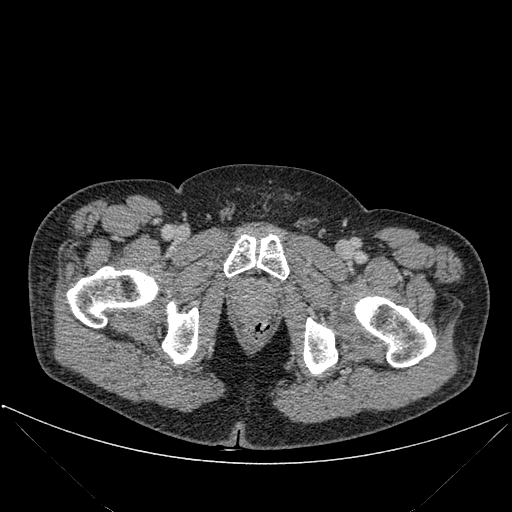
CT scan slice
bone: rect(303, 317, 337, 374); rect(224, 234, 289, 279); rect(354, 296, 435, 367); rect(67, 266, 158, 327); rect(162, 302, 198, 363)